240x240 px
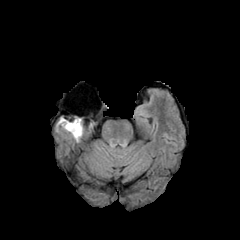
FLAIR MR image.
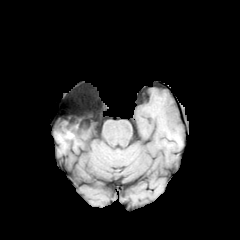
Same slice, T1-weighted MR.
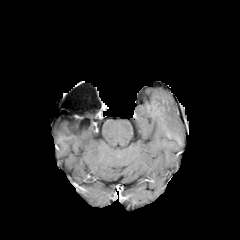
Post-contrast T1-weighted magnetic resonance.
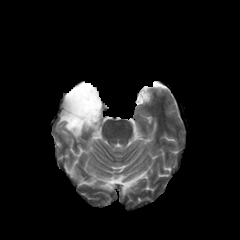
Same slice, T2-weighted MR.
Edema — 56 118 83 141.
Non-enhancing tumor core — 62 117 82 127.